Brain, 240x240 px
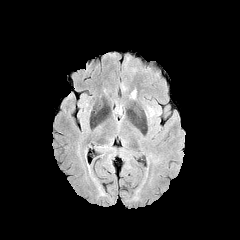
FLAIR magnetic resonance.
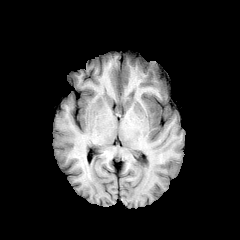
T1-weighted magnetic resonance.
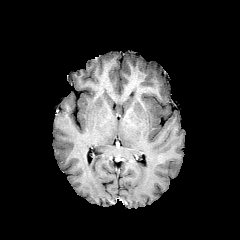
Same slice, post-contrast T1-weighted MR image.
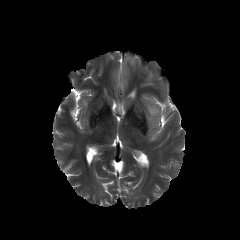
T2-weighted MRI of the same slice.
edema:
  - 147 106 157 119